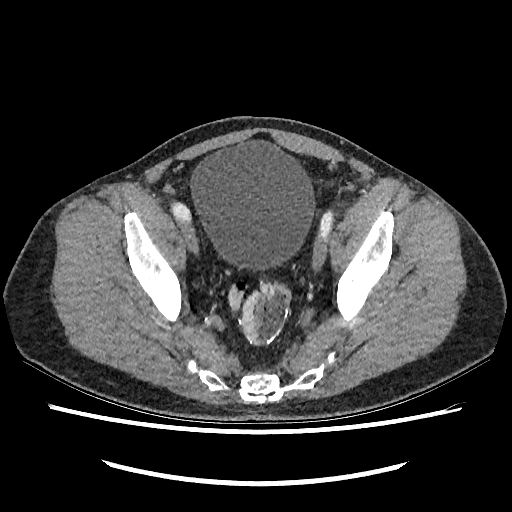 Computed tomography. Pelvis. Image size 512x512.

{
  "urinary_bladder": [
    "bbox(189, 138, 314, 271)"
  ]
}